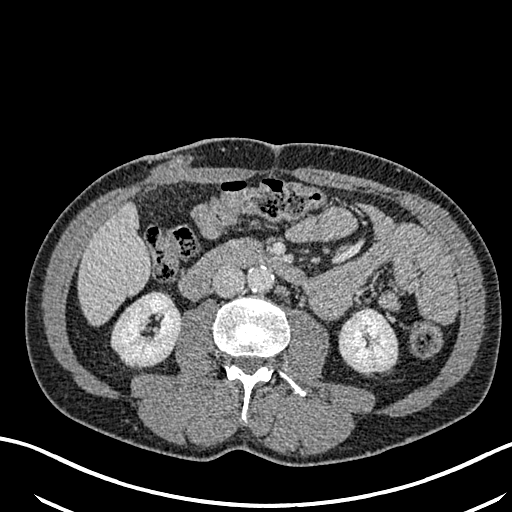
CT slice

Kidney: <bbox>340, 310, 396, 371</bbox>, <bbox>112, 293, 180, 365</bbox>.
Liver: <bbox>78, 204, 149, 324</bbox>.
Hepatic lesion: <bbox>115, 210, 124, 219</bbox>.